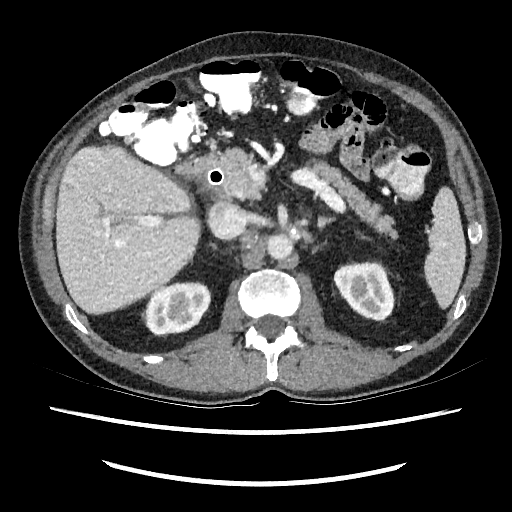
CT image | Liver
2 kidney regions are located at rect(334, 263, 393, 319); rect(146, 284, 209, 333). The liver is at rect(56, 147, 199, 313).